Brain; Field of view 240 mm wide, 1.00 mm slice spacing
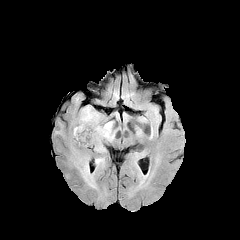
FLAIR MR.
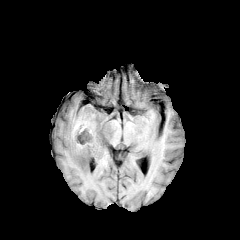
Same slice, T1-weighted MRI.
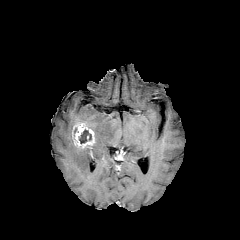
Post-contrast T1-weighted MRI.
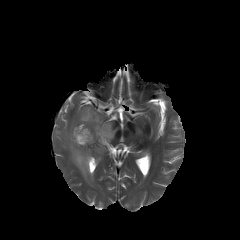
T2-weighted MR image of the same slice.
<segmentation>
  <non-enhancing_tumor_core>{"x1": 80, "y1": 129, "x2": 88, "y2": 143}</non-enhancing_tumor_core>
  <enhancing_tumor>{"x1": 72, "y1": 122, "x2": 95, "y2": 148}</enhancing_tumor>
  <edema>{"x1": 73, "y1": 152, "x2": 97, "y2": 188}, {"x1": 79, "y1": 105, "x2": 116, "y2": 153}, {"x1": 95, "y1": 156, "x2": 104, "y2": 168}</edema>
</segmentation>